CT. Field of view 387x387 mm. 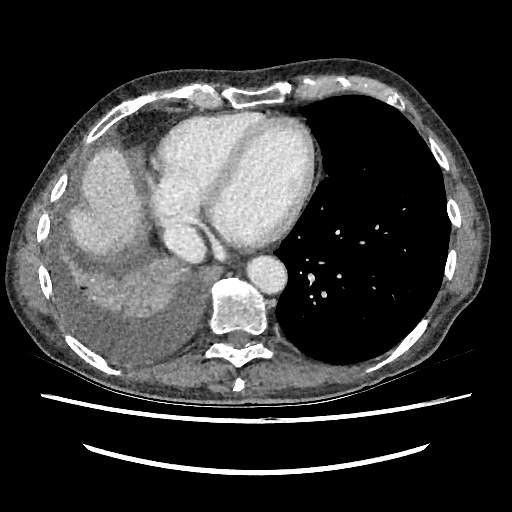
The liver appears at 68,148,142,254.